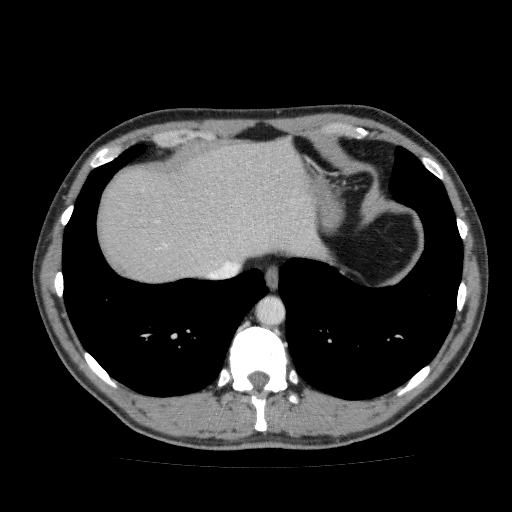
512x512; Computed tomography
The liver lies within l=98, t=136, r=332, b=285.